Computed tomography
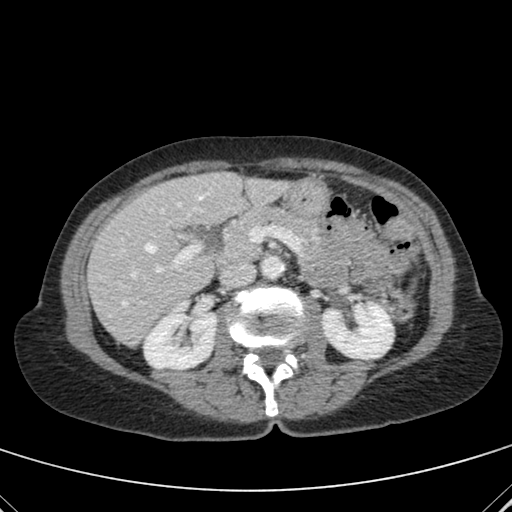 Liver at 88, 172, 288, 342.
Kidney at 144, 301, 215, 369; 323, 305, 393, 358.